Slice index 27; CT image; Image size 512x512 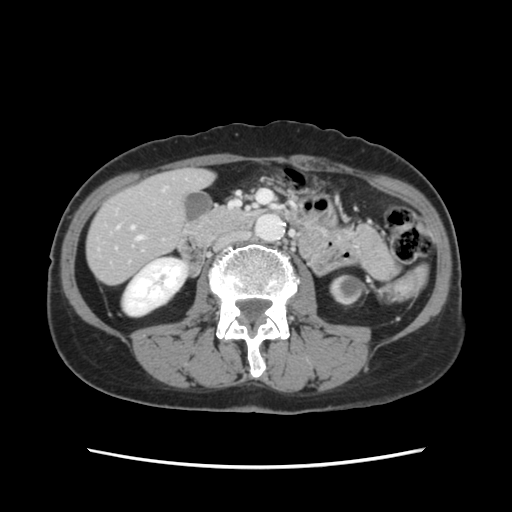 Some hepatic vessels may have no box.
Hepatic vessel at x1=131 y1=226 x2=134 y2=229, x1=137 y1=236 x2=141 y2=239.